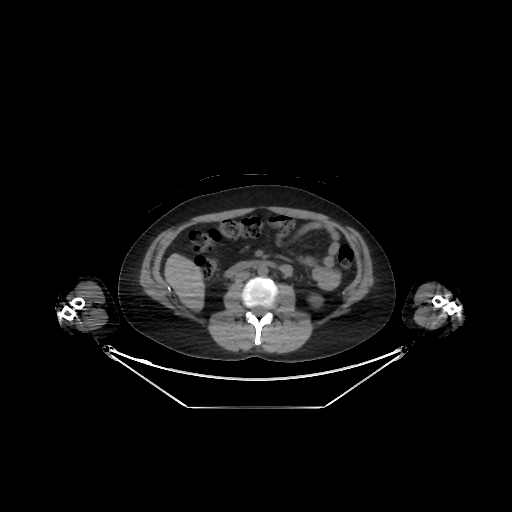 Computed tomography | Abdomen
The liver is bounded by box=[165, 254, 204, 310]. The kidney is bounded by box=[308, 293, 323, 307].